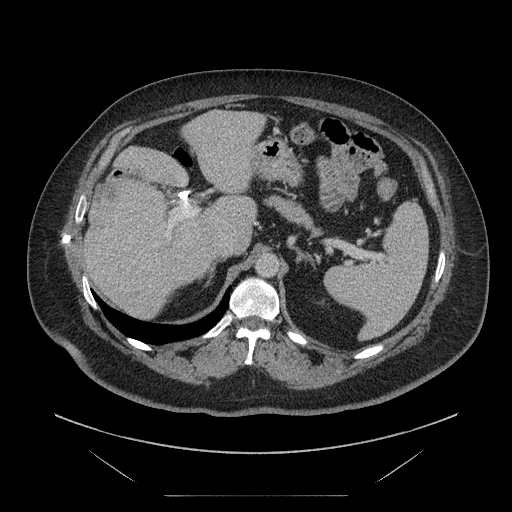
CT image, Liver
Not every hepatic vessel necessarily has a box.
The hepatic vessel lies within l=165, t=203, r=198, b=239. The liver tumor appears at l=99, t=182, r=126, b=200.